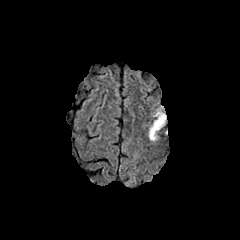
FLAIR MR image.
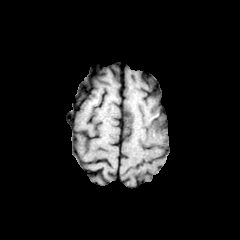
Same slice, T1-weighted magnetic resonance.
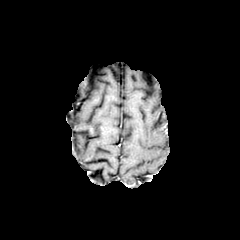
Same slice, post-contrast T1-weighted MR.
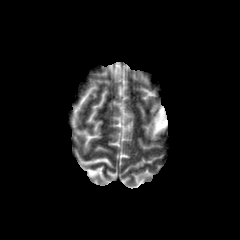
T2-weighted magnetic resonance of the same slice.
Image size 240x240
{"edema": ["(147, 108, 166, 141)"]}